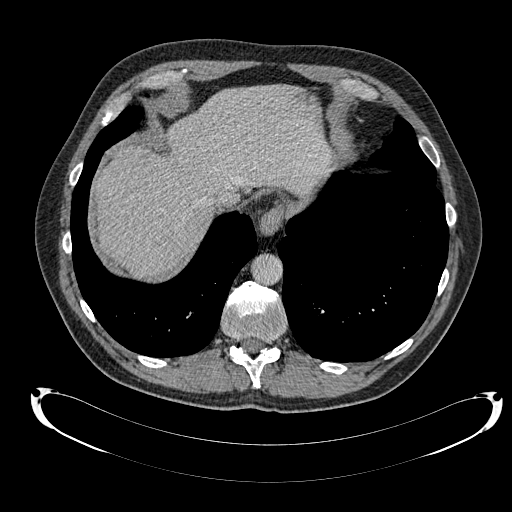

Liver; 512x512 px; CT image

The liver lies within {"x1": 96, "y1": 85, "x2": 331, "y2": 278}.